FLAIR magnetic resonance.
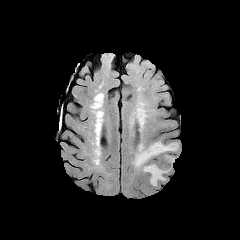
T1-weighted MR.
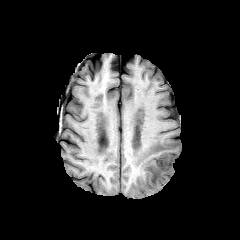
Post-contrast T1-weighted magnetic resonance.
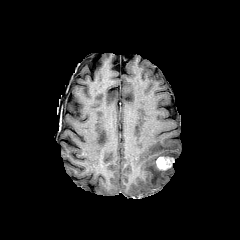
T2-weighted MR.
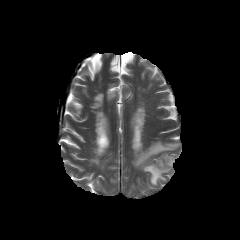
Segmented structures:
- edema: 135:141:178:185
- enhancing tumor: 155:156:174:171